Slice index 38. CT image. 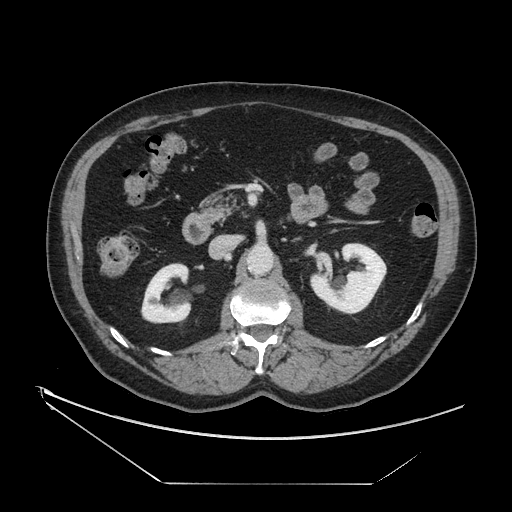
<segmentation>
  <pancreas>x1=206 y1=192 x2=240 y2=213</pancreas>
</segmentation>